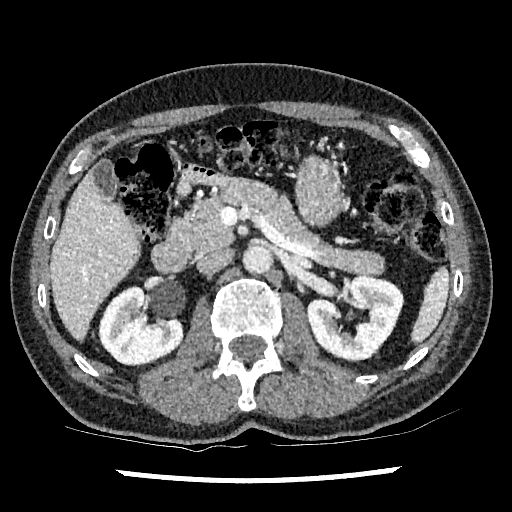
512x512 px, CT scan slice
Liver — (50,168,139,340).
Kidney — (100,288,182,363), (308,276,402,358).